240x240 px | Slice index 62 | Brain
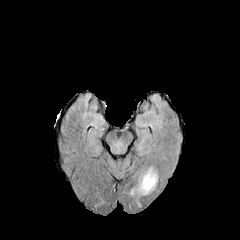
FLAIR magnetic resonance.
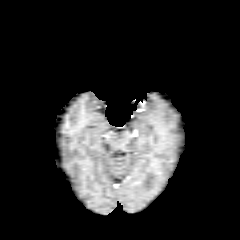
T1-weighted MRI of the same slice.
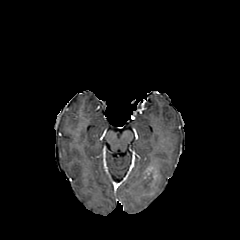
Post-contrast T1-weighted MR.
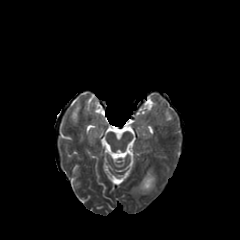
T2-weighted MR of the same slice.
The edema is located at <bbox>131, 167, 157, 194</bbox>.